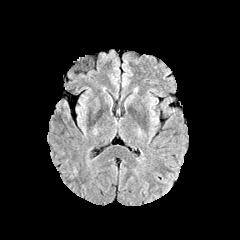
FLAIR MR image.
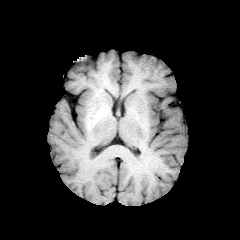
T1-weighted MR.
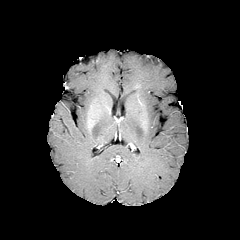
Same slice, post-contrast T1-weighted MR image.
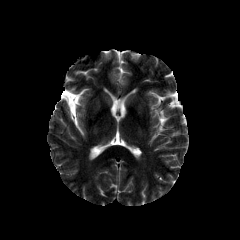
T2-weighted MR of the same slice.
<segmentation>
  <edema>region(150, 101, 157, 120)</edema>
</segmentation>